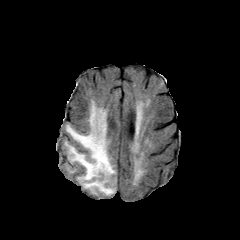
FLAIR magnetic resonance.
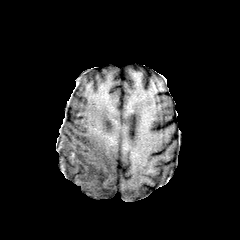
T1-weighted magnetic resonance.
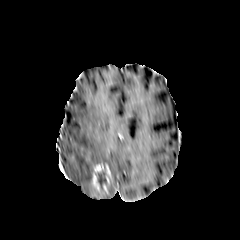
Post-contrast T1-weighted MRI.
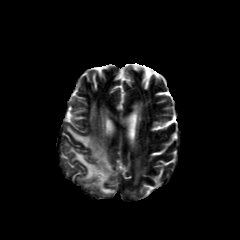
Same slice, T2-weighted magnetic resonance.
Head.
<segmentation>
  <non-enhancing_tumor_core>[x1=98, y1=172, x2=107, y2=193]</non-enhancing_tumor_core>
  <edema>[x1=64, y1=101, x2=116, y2=197]</edema>
  <enhancing_tumor>[x1=91, y1=164, x2=110, y2=191]</enhancing_tumor>
</segmentation>